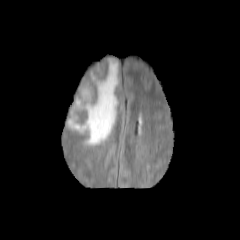
FLAIR MR.
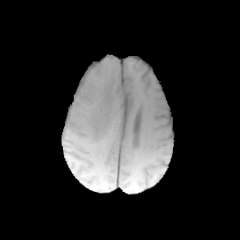
T1-weighted MRI of the same slice.
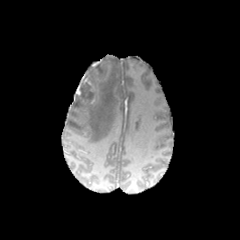
Post-contrast T1-weighted magnetic resonance.
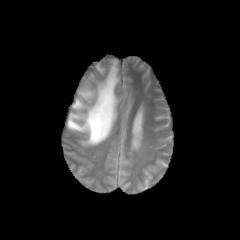
T2-weighted magnetic resonance.
Head
The edema lies within 67:59:119:146. The non-enhancing tumor core is bounded by 76:79:96:108.